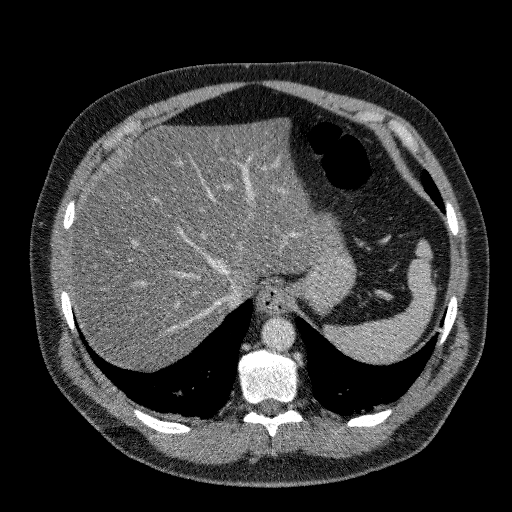
Computed tomography. Abdomen.
The liver is located at box(70, 118, 321, 368).